FLAIR MR.
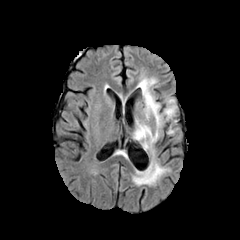
T1-weighted MRI.
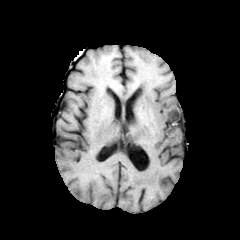
Post-contrast T1-weighted MR.
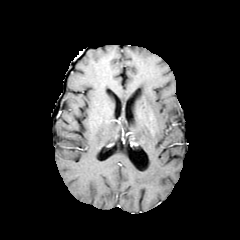
T2-weighted MRI.
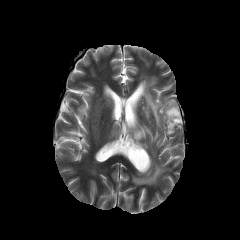
240x240
Annotated regions:
- edema: [x1=131, y1=116, x2=168, y2=185], [x1=137, y1=78, x2=179, y2=134]